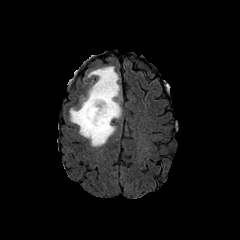
FLAIR MR.
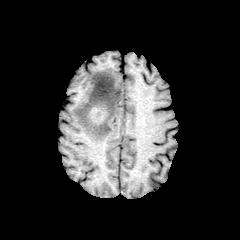
Same slice, T1-weighted magnetic resonance.
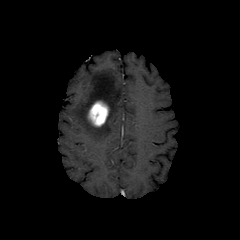
Same slice, post-contrast T1-weighted magnetic resonance.
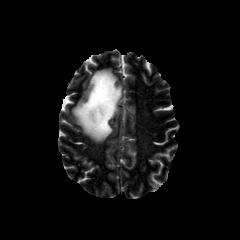
T2-weighted MR image.
The enhancing tumor appears at box(87, 100, 109, 127). The edema lies within box(69, 66, 122, 147).